FLAIR MRI.
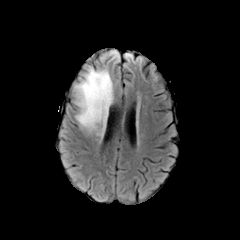
T1-weighted MRI.
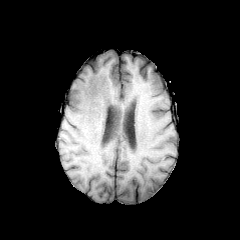
Post-contrast T1-weighted MR.
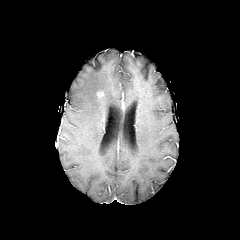
T2-weighted MR image.
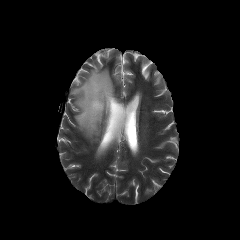
Brain
{"edema": ["<bbox>74, 67, 114, 136</bbox>"]}